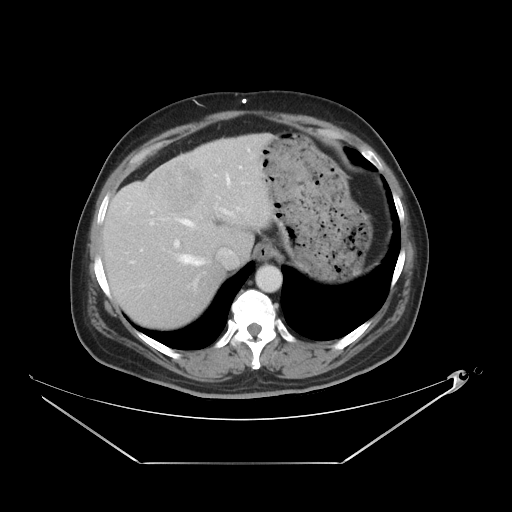 CT slice. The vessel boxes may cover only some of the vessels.
{"liver_tumor": ["(x1=146, y1=161, x2=205, y2=214)"], "hepatic_vessel": ["(x1=183, y1=256, x2=202, y2=265)", "(x1=227, y1=184, x2=228, y2=187)", "(x1=176, y1=241, x2=177, y2=245)", "(x1=224, y1=171, x2=229, y2=180)", "(x1=214, y1=174, x2=217, y2=176)"]}